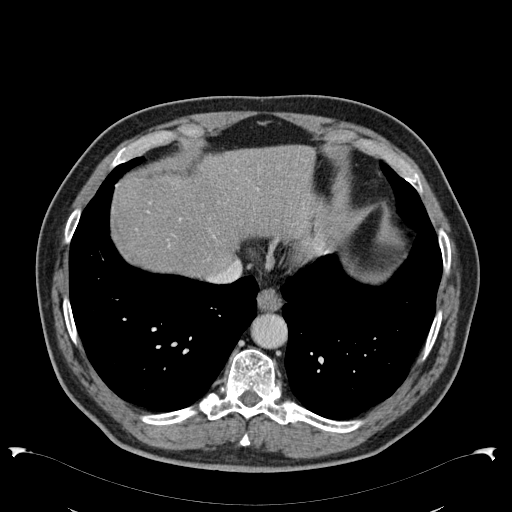 Image size 512x512 | CT image
<segmentation>
  <liver>(x1=113, y1=146, x2=313, y2=275)</liver>
</segmentation>